Slice 41 of 100; Image size 512x512; Computed tomography
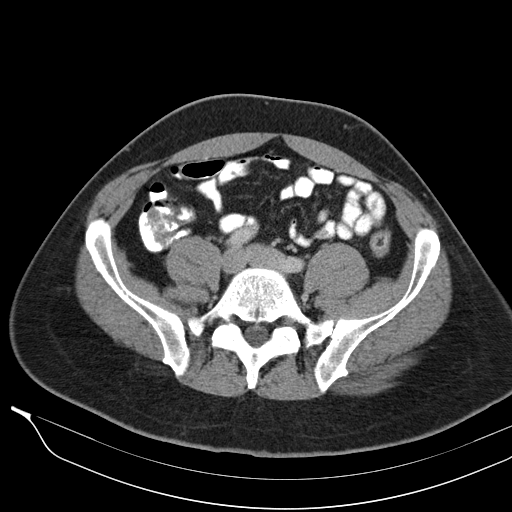

colon_tumor:
  - bbox=[162, 204, 184, 226]
  - bbox=[146, 208, 175, 247]